FLAIR MRI.
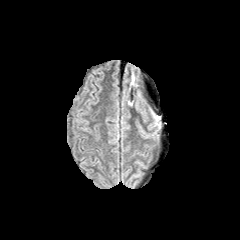
T1-weighted MR.
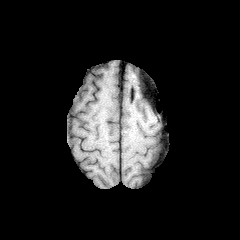
Post-contrast T1-weighted MR.
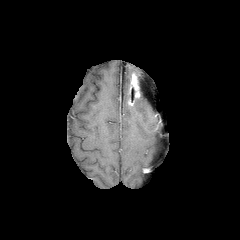
T2-weighted MR.
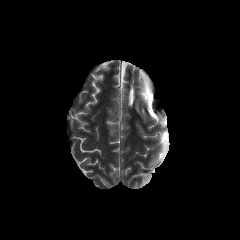
240x240 px
Edema — (129, 88, 142, 110).
Enhancing tumor — (131, 78, 137, 89).